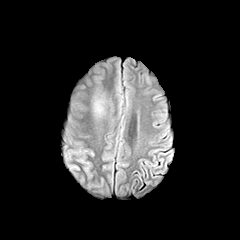
FLAIR MRI.
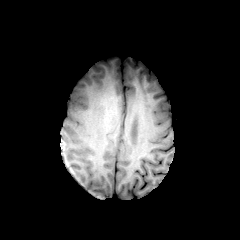
T1-weighted magnetic resonance.
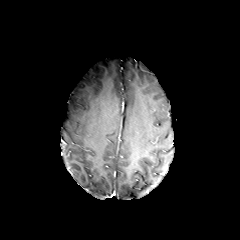
Post-contrast T1-weighted MR.
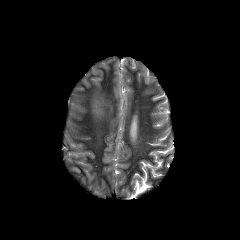
T2-weighted MR.
Brain | Image size 240x240
- edema: [93, 96, 106, 117]